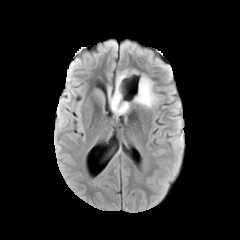
FLAIR MRI.
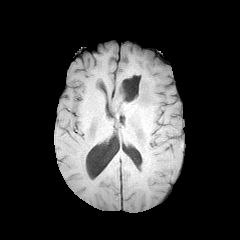
T1-weighted MR image.
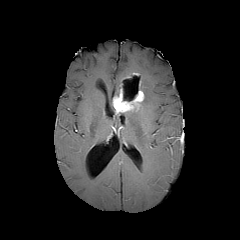
Post-contrast T1-weighted MR.
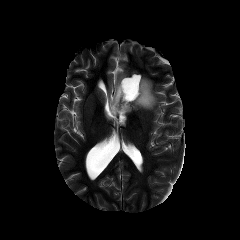
Same slice, T2-weighted MR.
The non-enhancing tumor core is bounded by [110,95,115,113]. The enhancing tumor is at [113,83,144,114]. 2 edema regions are bounded by [108,86,114,102], [115,70,159,108].